FLAIR magnetic resonance.
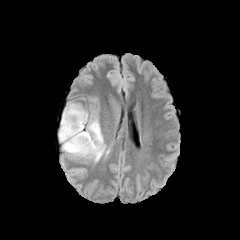
T1-weighted MRI.
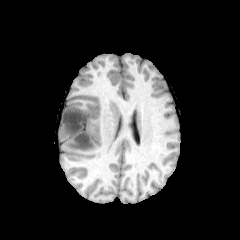
Post-contrast T1-weighted MR.
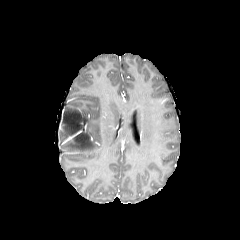
T2-weighted MR.
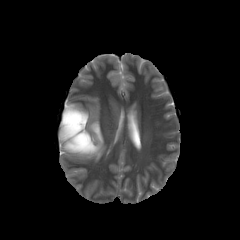
240x240 px
Non-enhancing tumor core at [x1=59, y1=105, x2=95, y2=156].
Edema at [x1=68, y1=102, x2=87, y2=115], [x1=62, y1=110, x2=108, y2=160].
Enhancing tumor at [x1=62, y1=131, x2=80, y2=143].